CT, Slice index 99, Field of view 445x445 mm, Abdomen
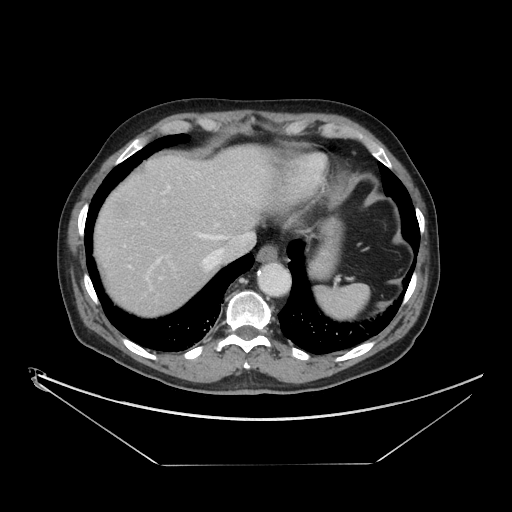
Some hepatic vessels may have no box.
liver tumor: bbox(121, 202, 130, 211) | hepatic vessel: bbox(149, 259, 159, 272); bbox(141, 222, 143, 224); bbox(203, 249, 223, 269); bbox(167, 186, 169, 189); bbox(215, 223, 217, 225); bbox(197, 233, 221, 238); bbox(162, 192, 164, 193)